Liver, Image size 512x512, CT scan slice

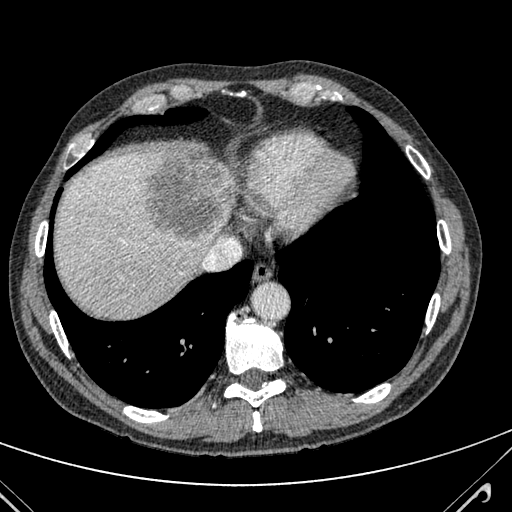
{"liver": ["l=55, t=153, r=234, b=315"], "liver_lesion": ["l=144, t=155, r=230, b=239"]}